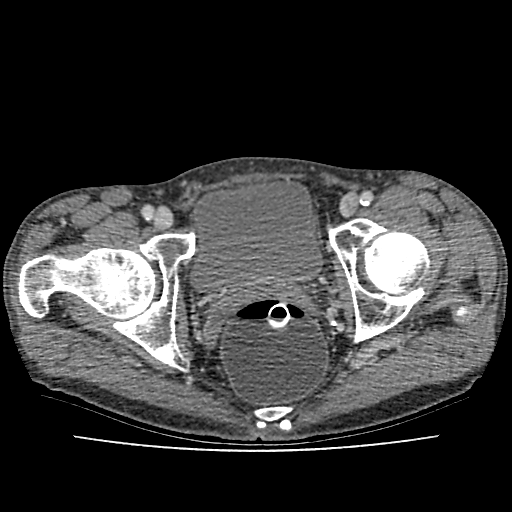
Lower abdomen. Computed tomography. Urinary bladder at 190 180 323 298.